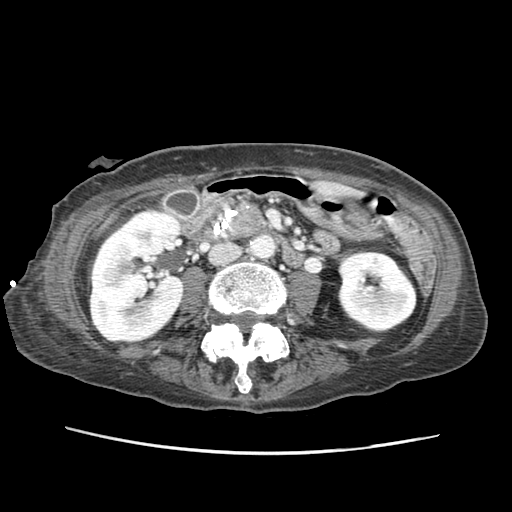 Abdomen | Image size 512x512 | CT slice
{"pancreas": ["x1=233, y1=207, x2=264, y2=236", "x1=238, y1=203, x2=255, y2=213"], "pancreatic_tumor": ["x1=235, y1=206, x2=261, y2=234"]}